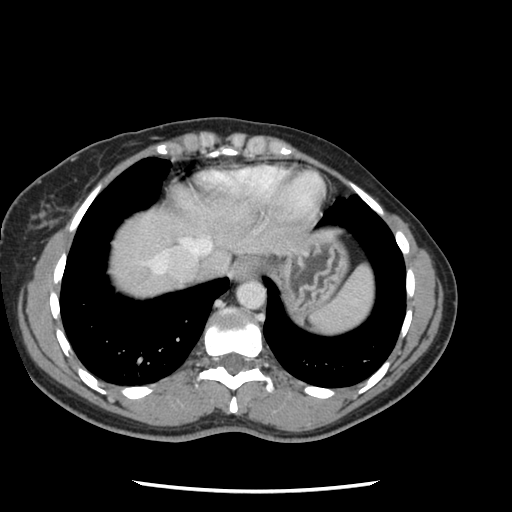 CT slice, Abdomen

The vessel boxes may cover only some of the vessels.
hepatic_vessel:
  - (151, 254, 165, 272)
  - (181, 238, 209, 253)